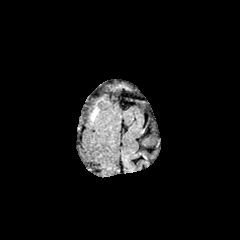
FLAIR MR.
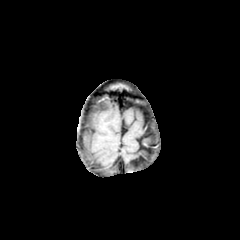
T1-weighted MR image of the same slice.
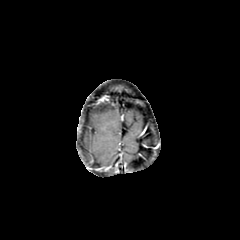
Post-contrast T1-weighted MR image.
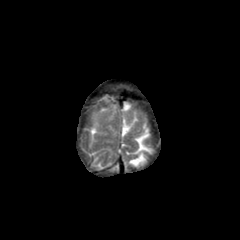
Same slice, T2-weighted MR image.
The edema is bounded by 91 108 98 120.